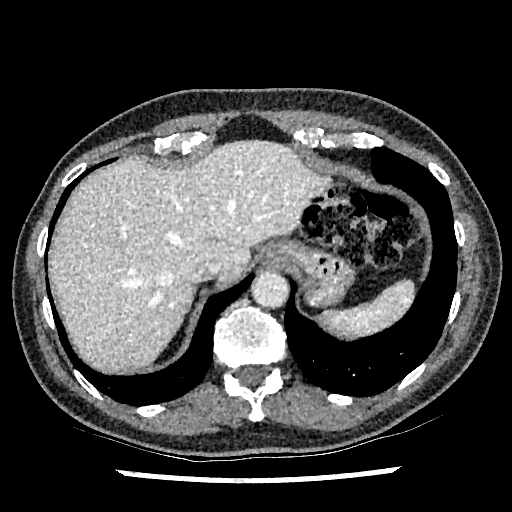 CT slice

Liver: [x1=49, y1=140, x2=327, y2=371].